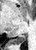

Medial temporal lobe; MRI slice

The posterior hippocampus is located at region(8, 34, 26, 44).